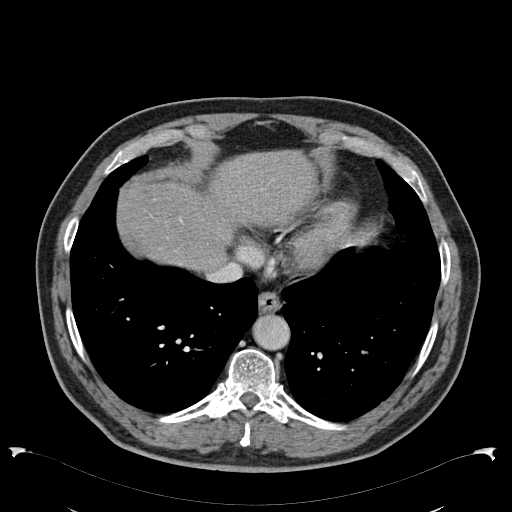
CT
The liver is located at (118,151,313,271).